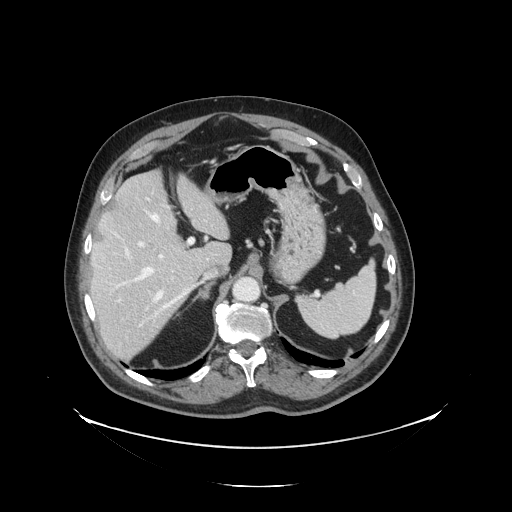 512x512. CT image. Liver.
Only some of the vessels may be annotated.
14 hepatic vessel regions are bounded by [147,212,159,222], [160,255,162,258], [138,323,142,327], [126,250,128,257], [118,299,121,302], [116,282,129,287], [154,310,158,314], [135,269,146,280], [114,233,117,235], [148,267,154,274], [154,290,163,302], [139,242,144,246], [162,292,186,308], [204,275,209,279].